CT scan slice.

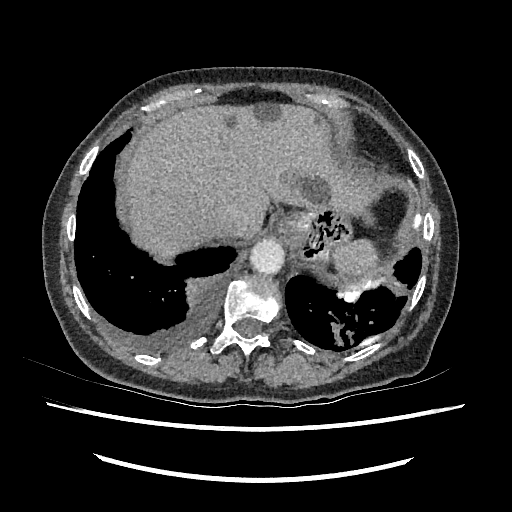
liver: region(126, 105, 357, 258) | hepatic lesion: region(254, 105, 280, 120); region(226, 116, 235, 126); region(314, 117, 322, 123); region(281, 170, 333, 203)